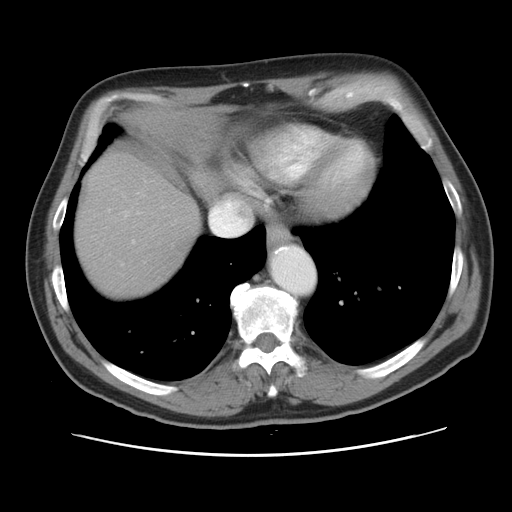

CT slice
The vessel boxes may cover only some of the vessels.
Annotated regions:
- hepatic vessel: x1=132 y1=240 x2=134 y2=241